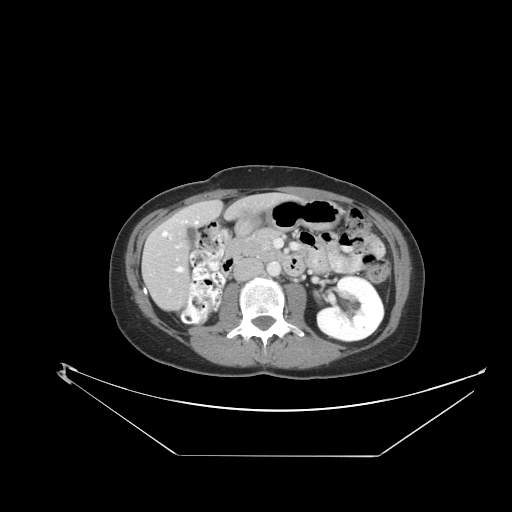
CT slice. Image size 512x512. Abdomen. Pancreatic tumor at 252,228,272,250.
Pancreas at 229,229,279,260.